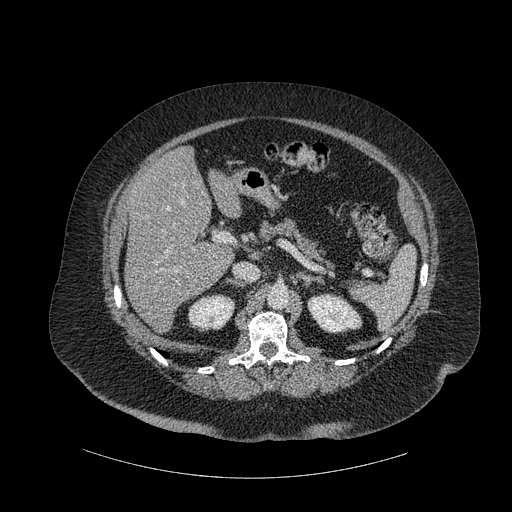

Liver; Image size 512x512; CT scan slice
Annotated regions:
• liver: left=209, top=170, right=240, bottom=216; left=125, top=145, right=234, bottom=333
• bone: left=335, top=359, right=354, bottom=365; left=114, top=286, right=121, bottom=307; left=420, top=264, right=427, bottom=285; left=229, top=312, right=309, bottom=368; left=198, top=366, right=213, bottom=373; left=150, top=348, right=167, bottom=365; left=377, top=338, right=391, bottom=352
• kidney: left=308, top=295, right=361, bottom=331; left=189, top=296, right=233, bottom=328